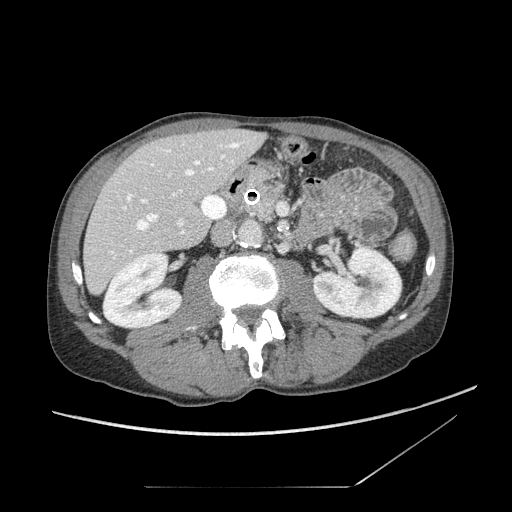

CT scan slice

Pancreas = x1=250, y1=172, x2=281, y2=222.
Pancreatic tumor = x1=266, y1=187, x2=278, y2=199.